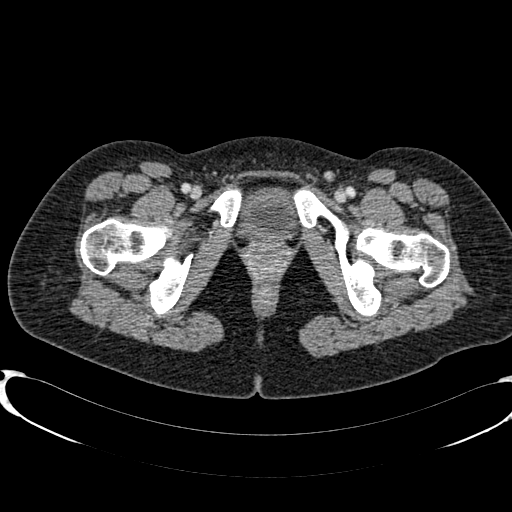
CT scan slice
Urinary bladder: (left=235, top=186, right=303, bottom=242).